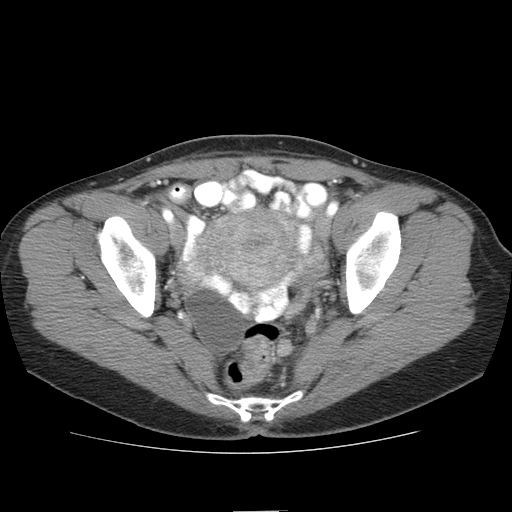 CT; Image size 512x512
colon tumor: [240, 335, 271, 382]